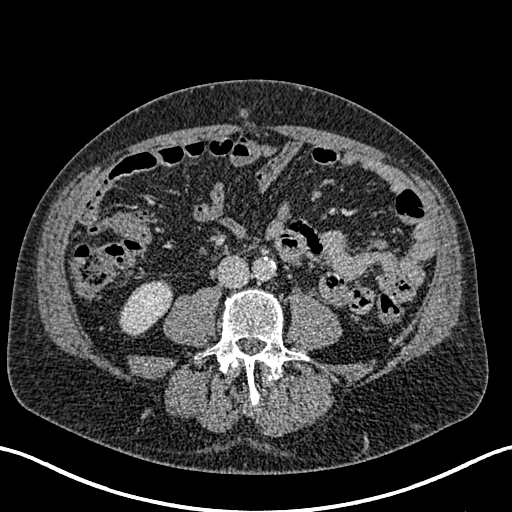

Abdomen, CT image
Kidney: <bbox>120, 283, 170, 333</bbox>.